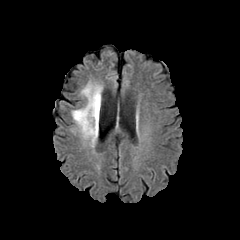
FLAIR magnetic resonance.
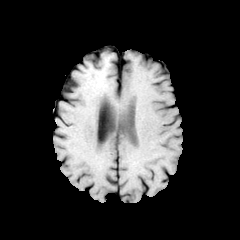
T1-weighted MR.
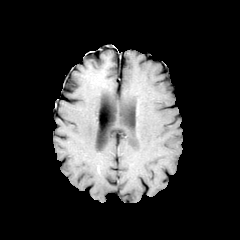
Post-contrast T1-weighted magnetic resonance.
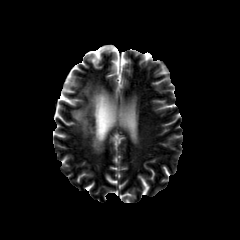
T2-weighted MRI of the same slice.
The edema lies within x1=71, y1=81, x2=102, y2=147.